Computed tomography. Slice 534 of 836.
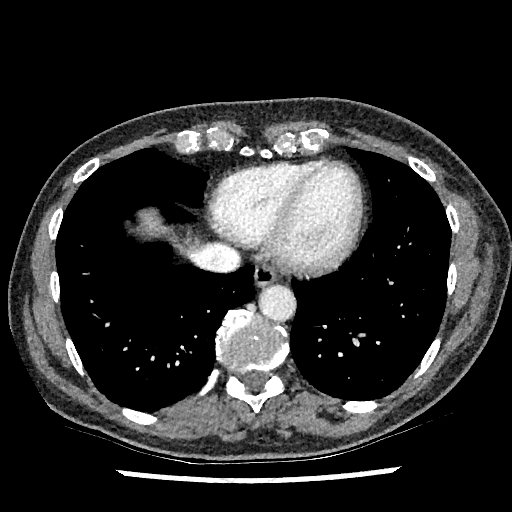

Annotated regions:
* liver: 179 246 188 253, 137 208 161 236